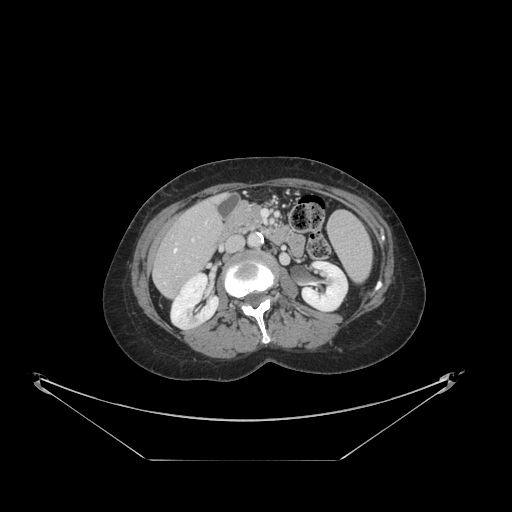 CT slice

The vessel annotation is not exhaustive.
Annotated regions:
* hepatic vessel: 173:249:176:252, 192:238:193:240